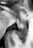
MR image

{"posterior_hippocampus": ["[15, 22, 27, 40]"]}